Slice 49/112 | Computed tomography

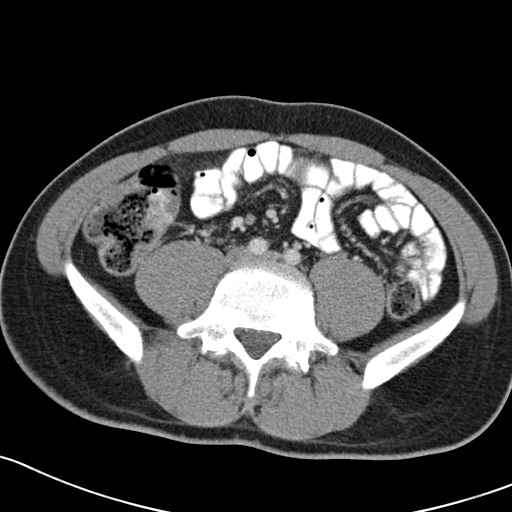
The colon tumor is at rect(143, 212, 169, 238).